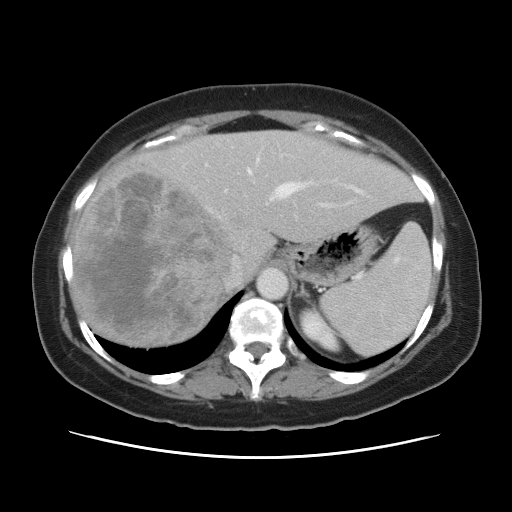 Image size 512x512 | Abdomen | CT scan slice

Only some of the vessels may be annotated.
The liver tumor lies within x1=75 y1=171 x2=236 y2=342. 13 hepatic vessel regions are located at x1=225 y1=190 x2=226 y2=191, x1=225 y1=256 x2=246 y2=289, x1=333 y1=179 x2=336 y2=182, x1=256 y1=155 x2=259 y2=161, x1=279 y1=154 x2=283 y2=157, x1=247 y1=168 x2=251 y2=173, x1=276 y1=182 x2=307 y2=197, x1=270 y1=197 x2=273 y2=200, x1=348 y1=201 x2=351 y2=203, x1=206 y1=164 x2=207 y2=165, x1=241 y1=241 x2=245 y2=249, x1=317 y1=203 x2=330 y2=206, x1=347 y1=185 x2=361 y2=192.